CT scan slice, Liver, Slice 68 of 92

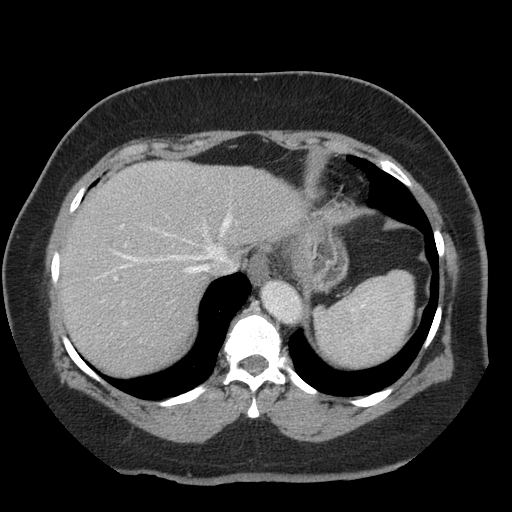

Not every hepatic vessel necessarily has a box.
- hepatic vessel: <bbox>222, 216, 230, 234</bbox>, <bbox>120, 266, 128, 268</bbox>, <bbox>163, 233, 167, 234</bbox>, <bbox>150, 259, 160, 261</bbox>, <bbox>202, 229, 204, 232</bbox>, <bbox>115, 277, 116, 279</bbox>, <bbox>124, 323, 126, 324</bbox>, <bbox>120, 225, 123, 228</bbox>, <bbox>187, 266, 204, 272</bbox>, <bbox>182, 239, 190, 242</bbox>, <bbox>101, 274, 106, 276</bbox>, <bbox>113, 269, 116, 271</bbox>, <bbox>162, 247, 226, 261</bbox>, <bbox>113, 251, 142, 262</bbox>